CT
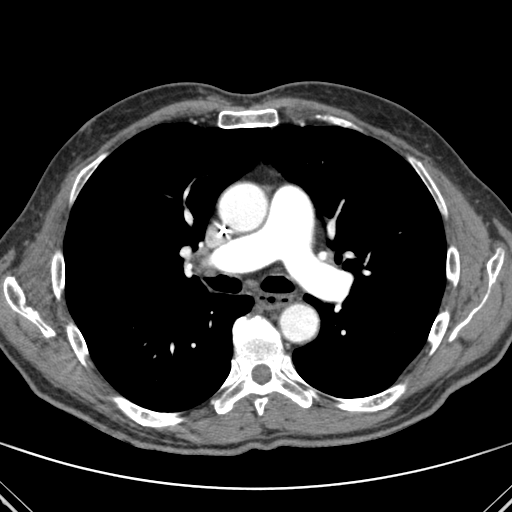
Segmented structures:
* bone: 446:246:459:285, 3:277:55:337, 218:108:278:128, 323:116:350:126, 409:157:446:214, 70:154:104:199, 449:296:487:341, 335:384:405:411, 487:251:503:286, 212:315:317:415, 428:311:449:354, 51:252:64:298, 113:397:182:427, 67:324:87:365
* lung: 64:123:446:411